240x240, Head
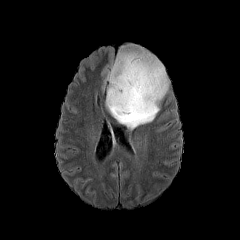
FLAIR MRI.
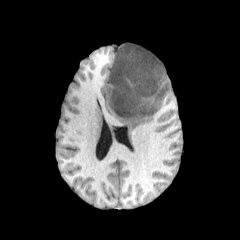
T1-weighted magnetic resonance.
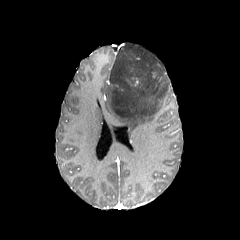
Post-contrast T1-weighted magnetic resonance of the same slice.
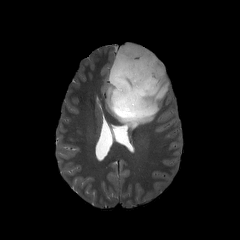
T2-weighted MR.
Annotated regions:
- enhancing tumor: bbox(131, 76, 143, 85)
- edema: bbox(104, 52, 169, 131)